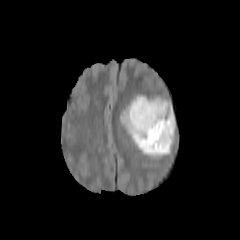
FLAIR MR image.
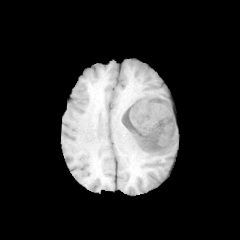
T1-weighted MR.
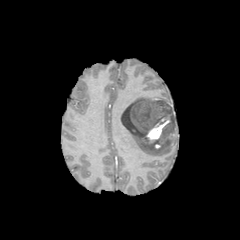
Post-contrast T1-weighted magnetic resonance.
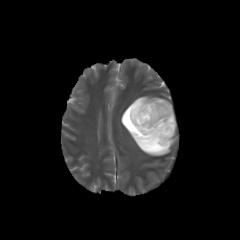
T2-weighted MR.
non-enhancing tumor core: [121,98,175,144] | enhancing tumor: [146,116,170,143] | edema: [122,95,152,114], [121,122,172,156]